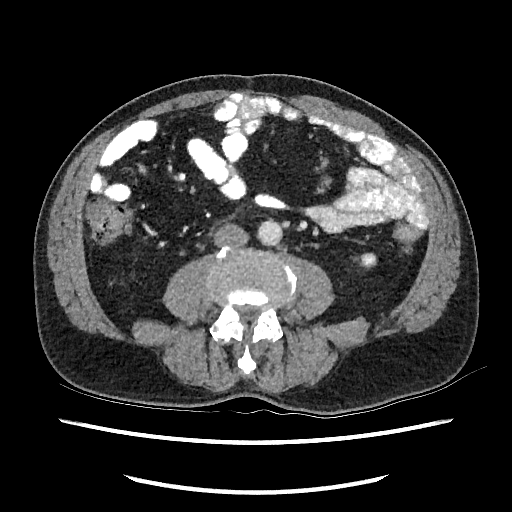 CT image.

kidney: l=361, t=253, r=375, b=266